Computed tomography. Abdomen. Field of view 400x400 mm.
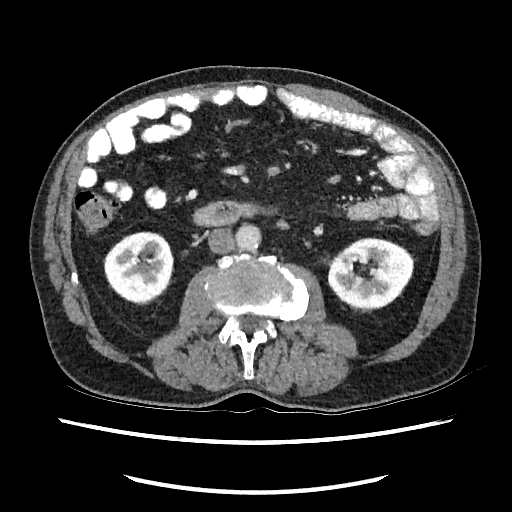
2 kidney regions appear at region(328, 238, 413, 310); region(104, 232, 173, 303).